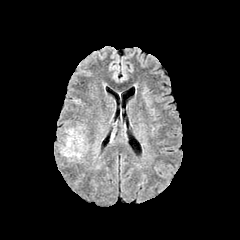
FLAIR MR image.
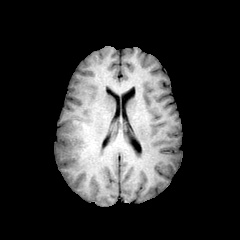
Same slice, T1-weighted MRI.
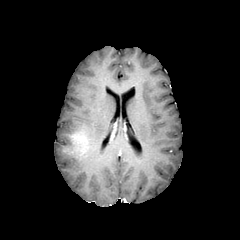
Same slice, post-contrast T1-weighted MR image.
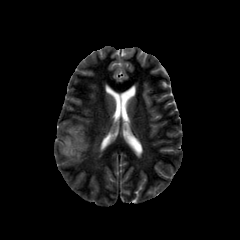
T2-weighted MR image.
enhancing_tumor:
  - bbox(64, 130, 86, 155)
edema:
  - bbox(59, 124, 85, 161)
non-enhancing_tumor_core:
  - bbox(62, 136, 79, 157)